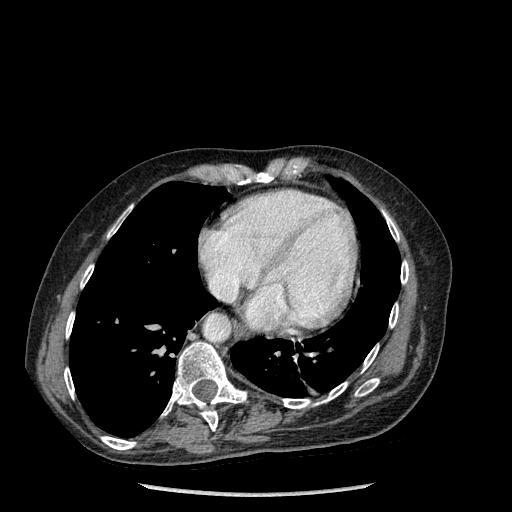
CT slice. 2 lung regions are located at region(69, 181, 229, 437); region(231, 179, 400, 398). 13 bone regions appear at region(161, 342, 246, 431); region(101, 436, 135, 449); region(64, 367, 74, 399); region(389, 303, 398, 328); region(361, 344, 379, 373); region(383, 212, 399, 241); region(238, 171, 273, 184); region(355, 378, 379, 396); region(282, 382, 347, 408); region(80, 264, 93, 288); region(65, 312, 74, 338); region(400, 260, 408, 284); region(107, 204, 132, 238).